Slice 25/95, Field of view 370x370 mm, CT

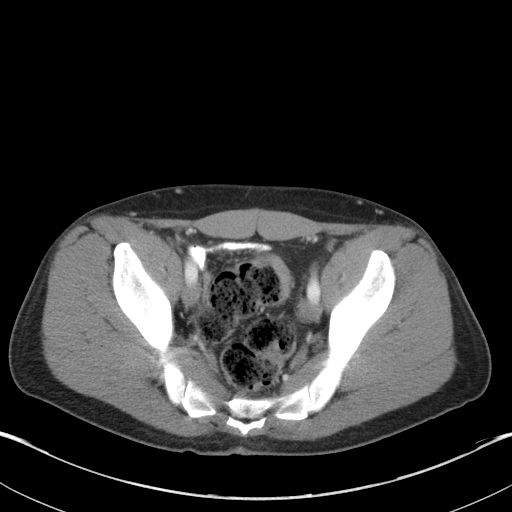

Colon tumor at l=253, t=255, r=289, b=298.